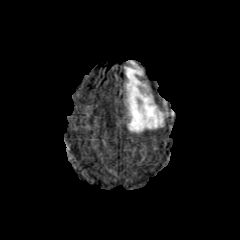
FLAIR MRI.
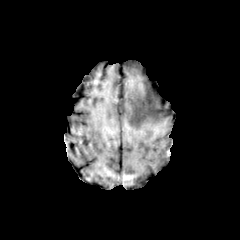
T1-weighted MRI.
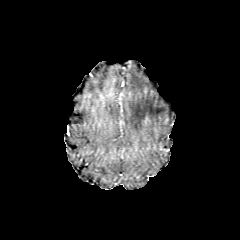
Same slice, post-contrast T1-weighted MRI.
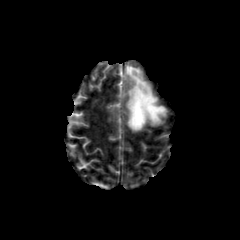
T2-weighted MRI of the same slice.
Brain
Edema — bbox=[124, 62, 164, 132].